512x512. Computed tomography. 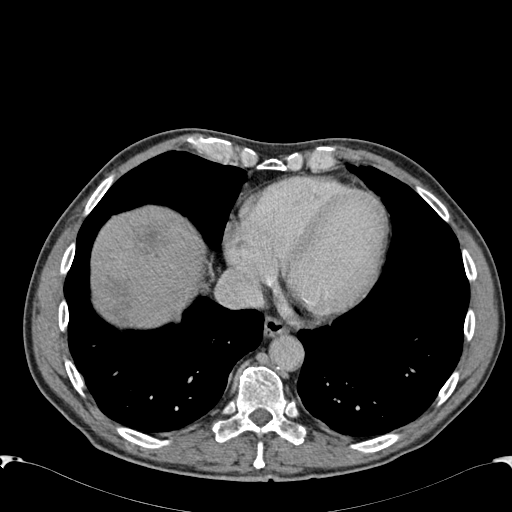

focal_liver_lesion:
  - rect(136, 228, 164, 253)
  - rect(102, 279, 128, 317)
liver:
  - rect(91, 208, 205, 327)